CT image. Abdomen.

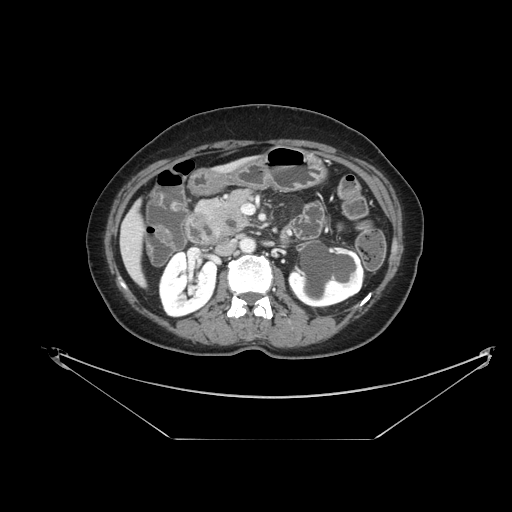 The pancreas is at x1=196, y1=190, x2=252, y2=238.